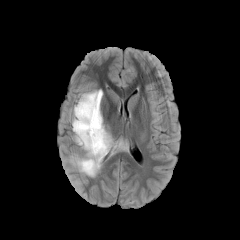
FLAIR MR.
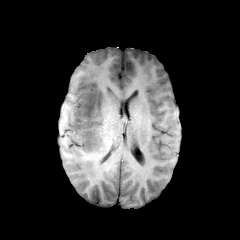
T1-weighted magnetic resonance.
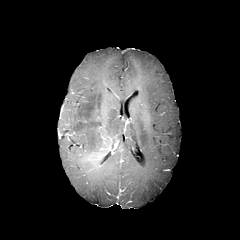
Post-contrast T1-weighted MR.
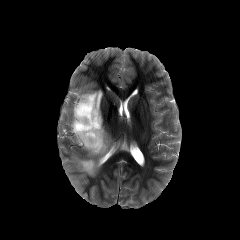
T2-weighted MRI of the same slice.
Head
Edema — rect(70, 89, 115, 176); rect(115, 141, 126, 149).
Non-enhancing tumor core — rect(82, 99, 94, 116); rect(100, 145, 116, 157).